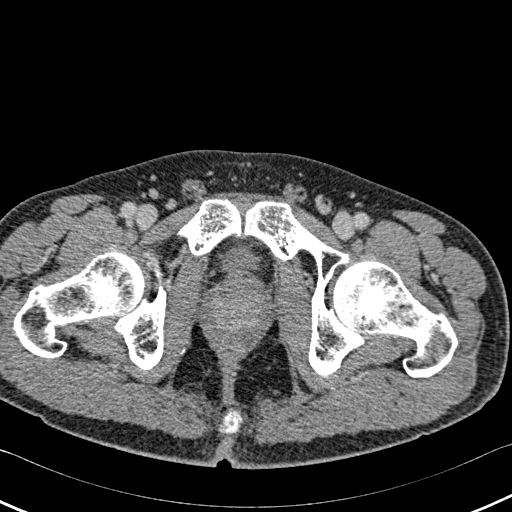
CT image
Bone — left=223, top=411, right=241, bottom=431; left=13, top=251, right=165, bottom=369; left=178, top=200, right=457, bottom=376.